Slice 21/39; Field of view 400 mm wide, 5.00 mm slice spacing; CT slice; 512x512 px; Liver

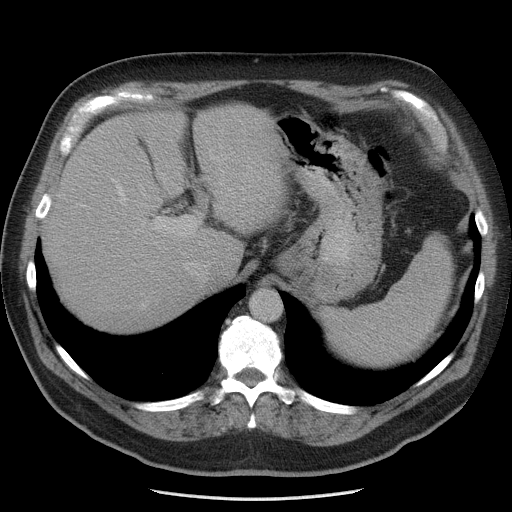

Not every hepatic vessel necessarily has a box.
hepatic vessel: x1=154 y1=216 x2=199 y2=236, x1=144 y1=204 x2=148 y2=206, x1=178 y1=188 x2=180 y2=190, x1=204 y1=173 x2=209 y2=180, x1=139 y1=213 x2=145 y2=226, x1=134 y1=229 x2=139 y2=232, x1=157 y1=169 x2=167 y2=183, x1=186 y1=256 x2=188 y2=258, x1=119 y1=212 x2=126 y2=215, x1=219 y1=168 x2=223 y2=172, x1=154 y1=242 x2=156 y2=243, x1=112 y1=179 x2=127 y2=204, x1=183 y1=261 x2=209 y2=275, x1=142 y1=304 x2=145 y2=307